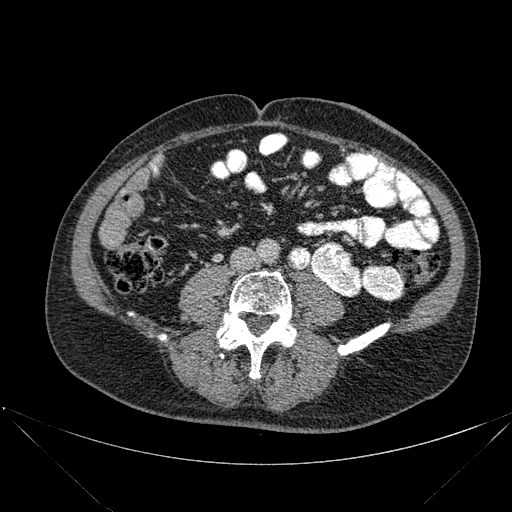

CT image

bone: [216,271,296,378], [338,324,389,354]